CT. Slice 66/105.

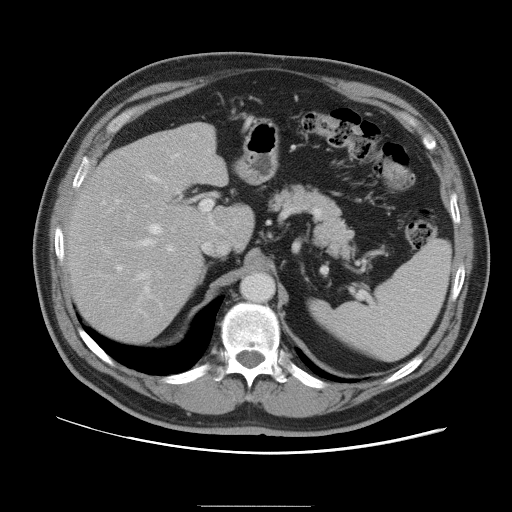

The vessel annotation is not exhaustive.
- hepatic vessel (top 15 of 17): x1=167 y1=245 x2=172 y2=250, x1=171 y1=154 x2=178 y2=163, x1=149 y1=224 x2=161 y2=233, x1=105 y1=250 x2=108 y2=252, x1=176 y1=189 x2=178 y2=192, x1=138 y1=309 x2=143 y2=313, x1=138 y1=270 x2=150 y2=299, x1=171 y1=228 x2=174 y2=231, x1=127 y1=216 x2=128 y2=220, x1=144 y1=173 x2=161 y2=183, x1=117 y1=265 x2=121 y2=270, x1=101 y1=200 x2=104 y2=204, x1=140 y1=239 x2=154 y2=245, x1=116 y1=199 x2=118 y2=202, x1=208 y1=215 x2=222 y2=231